Brain; 240x240
FLAIR MRI.
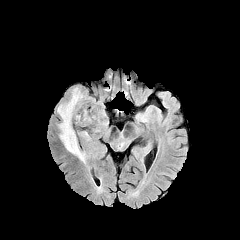
T1-weighted magnetic resonance.
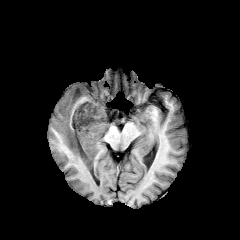
Post-contrast T1-weighted MR.
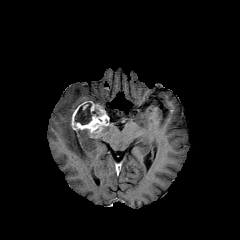
T2-weighted MRI.
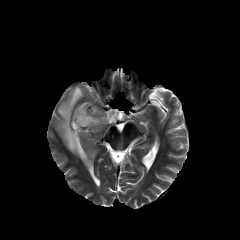
* enhancing tumor: [71,101,109,137]
* non-enhancing tumor core: [75,102,91,124]
* edema: [57,87,92,164], [81,131,90,140]